FLAIR magnetic resonance.
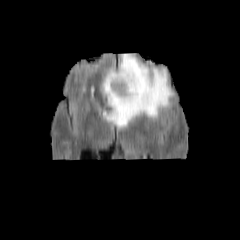
T1-weighted magnetic resonance.
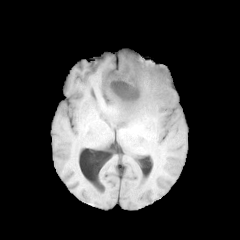
Post-contrast T1-weighted MR image.
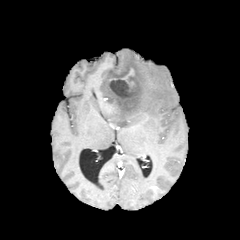
T2-weighted MRI.
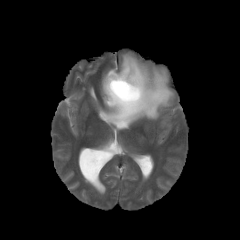
240x240 px
The edema is at (99, 52, 175, 128). The non-enhancing tumor core lies within (104, 66, 144, 108).